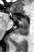 34x52; Magnetic resonance
2 anterior hippocampus regions are located at 21:19:26:21, 11:15:15:20. The posterior hippocampus is at 15:22:27:36.